Image size 240x240, Slice 60 of 155
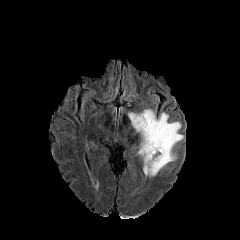
FLAIR MR.
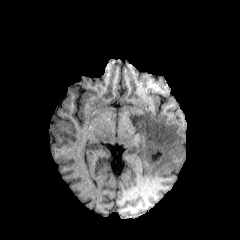
T1-weighted MR.
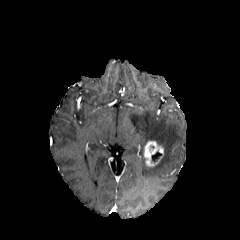
Post-contrast T1-weighted MRI.
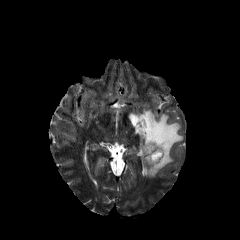
T2-weighted MR image.
enhancing_tumor:
  - <box>143,140,164,166</box>
non-enhancing_tumor_core:
  - <box>151,151,162,162</box>
edema:
  - <box>128,109,183,177</box>